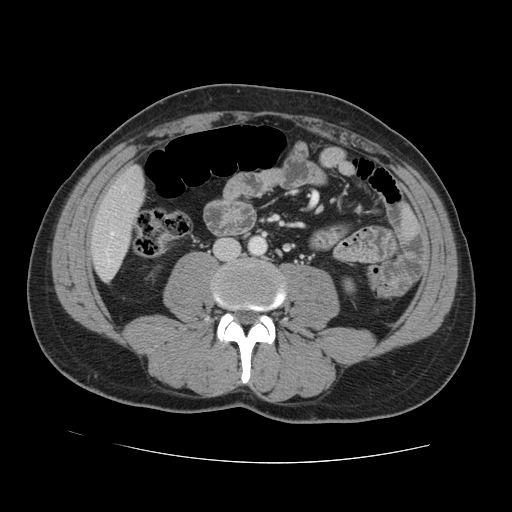
CT image, Abdomen

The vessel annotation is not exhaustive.
Hepatic vessel: bounding box 111 232 113 236, 104 248 111 261.